Slice 67 of 155. Brain.
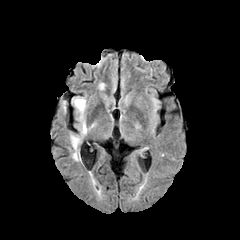
FLAIR MR image.
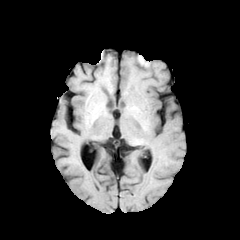
T1-weighted MRI of the same slice.
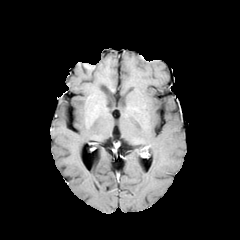
Post-contrast T1-weighted MR image of the same slice.
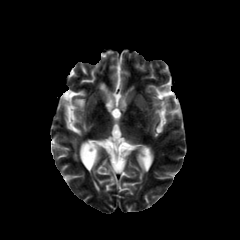
Same slice, T2-weighted MR image.
Annotated regions:
• edema: x1=70, y1=96, x2=90, y2=159